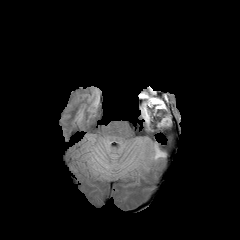
FLAIR MRI.
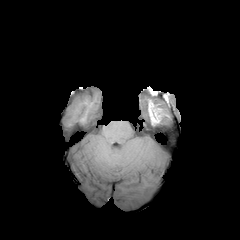
T1-weighted MRI.
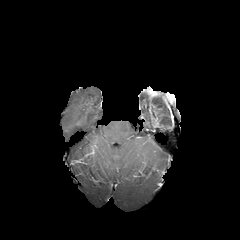
Post-contrast T1-weighted MRI of the same slice.
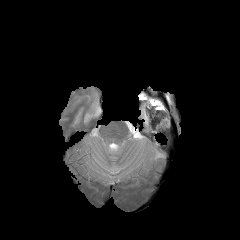
T2-weighted MRI of the same slice.
Image size 240x240
<segmentation>
  <non-enhancing_tumor_core>x1=142, y1=91, x2=157, y2=108</non-enhancing_tumor_core>
  <edema>x1=94, y1=144, x2=124, y2=155; x1=152, y1=140, x2=165, y2=159; x1=131, y1=137, x2=151, y2=159; x1=139, y1=89, x2=169, y2=131</edema>
</segmentation>